CT scan slice; Slice index 17; Liver 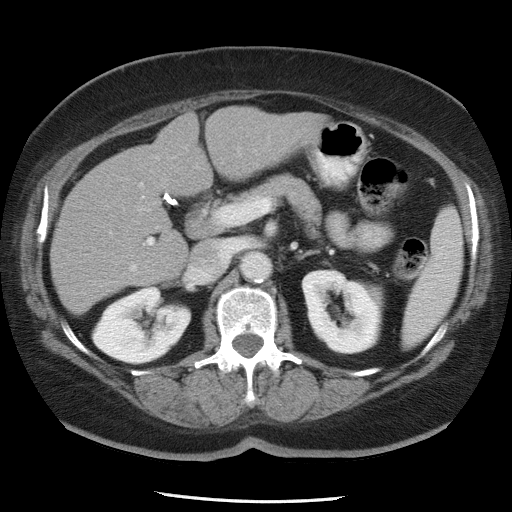

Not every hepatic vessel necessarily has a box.
The hepatic vessel is bounded by (148, 237, 153, 243).